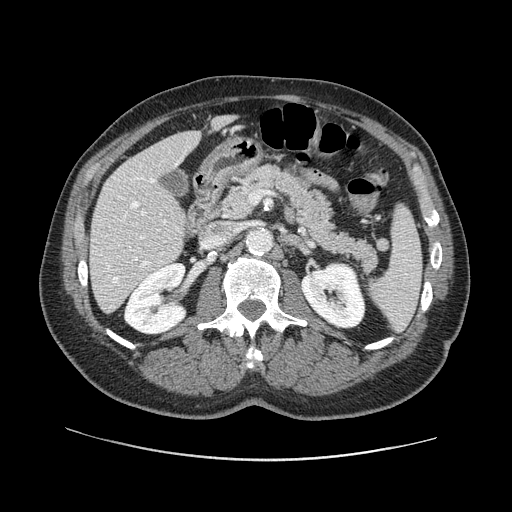
CT scan slice
<segmentation>
  <pancreas>l=218, t=164, r=379, b=273</pancreas>
</segmentation>